Head, 240x240
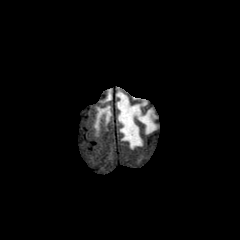
FLAIR MR.
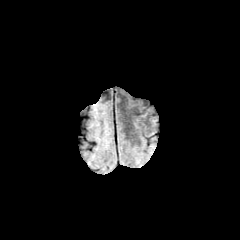
T1-weighted MR.
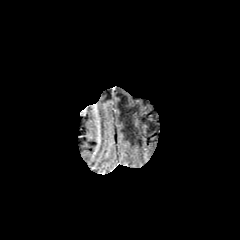
Post-contrast T1-weighted MR.
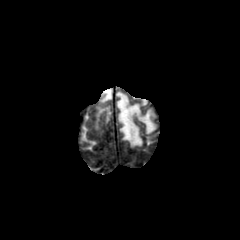
T2-weighted MR.
The edema is bounded by (116,87,157,149).